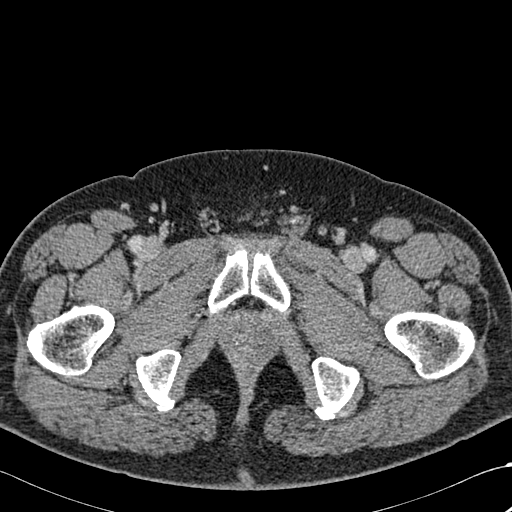 CT; Image size 512x512
{"bone": ["box(384, 311, 474, 378)", "box(312, 357, 359, 419)", "box(208, 246, 290, 313)", "box(136, 349, 180, 410)", "box(27, 304, 114, 375)"]}